512x512. Computed tomography.

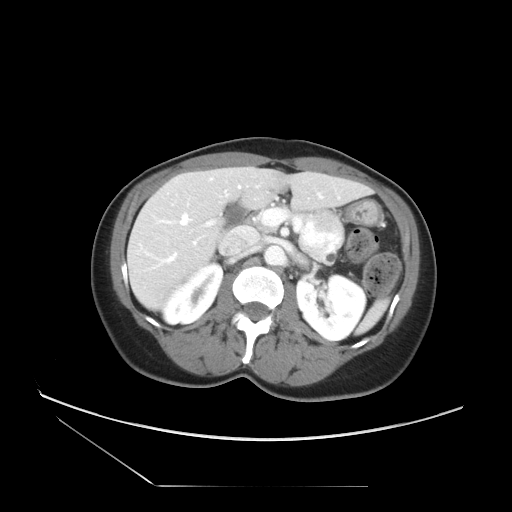 The pancreatic tumor lies within (298, 208, 345, 260). 2 pancreas regions are bounded by (301, 210, 313, 223), (318, 252, 337, 265).